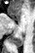

MR, 35x53

Anterior hippocampus: box(12, 17, 13, 18).
Posterior hippocampus: box(9, 36, 23, 46).